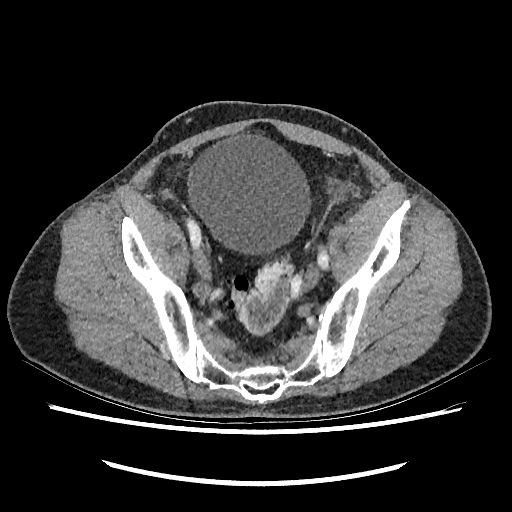 Pelvis, CT slice

{"urinary_bladder": ["(left=187, top=131, right=311, bottom=255)"]}